CT scan slice; Field of view 350 mm wide, 2.50 mm slice spacing

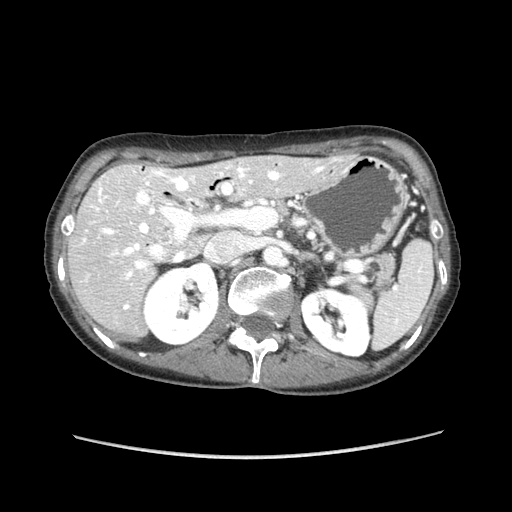

The pancreas appears at 370 253 393 280.